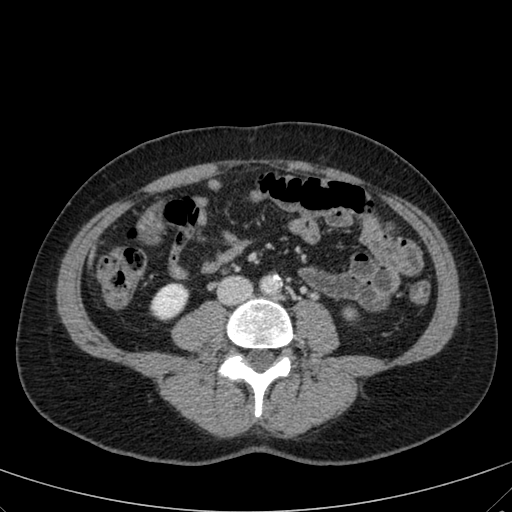

Image size 512x512; Abdomen; CT
{"kidney": ["box(152, 284, 186, 317)"]}